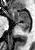 MR image, Image size 35x50
Annotated regions:
- posterior hippocampus: bbox(18, 24, 29, 31)
- anterior hippocampus: bbox(10, 8, 30, 23)